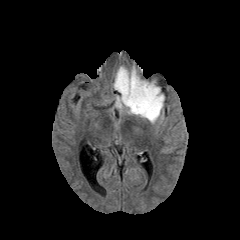
FLAIR MRI.
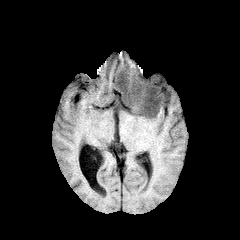
T1-weighted MRI of the same slice.
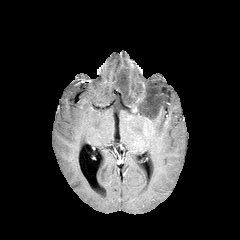
Post-contrast T1-weighted MRI.
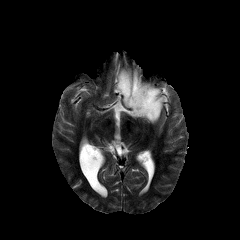
Same slice, T2-weighted MR image.
enhancing tumor: (130, 84, 145, 113) | non-enhancing tumor core: (132, 87, 159, 115), (116, 74, 144, 105) | edema: (112, 62, 166, 124), (112, 90, 133, 115)